Abdomen | CT scan slice | Image size 512x512 | Field of view 381 mm wide, 1.50 mm slice spacing 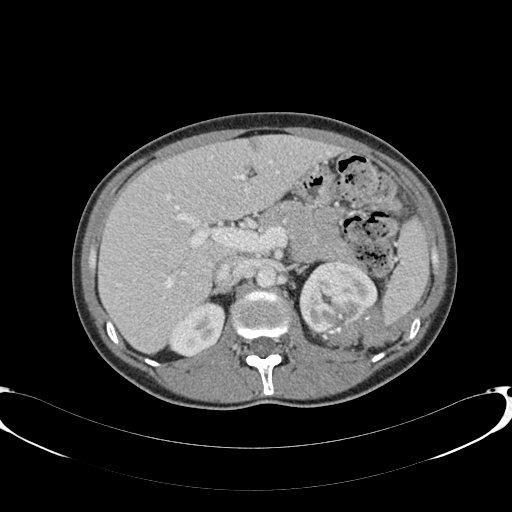
Liver — bbox(98, 136, 341, 352).
Kidney — bbox(300, 261, 376, 345); bbox(170, 304, 223, 355).
Hepatic lesion — bbox(249, 139, 257, 146).